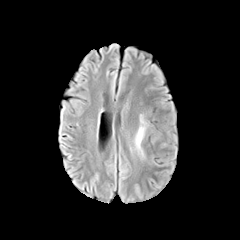
FLAIR magnetic resonance.
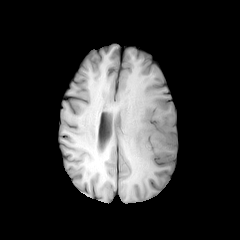
Same slice, T1-weighted MR.
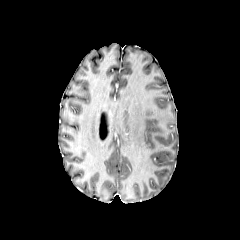
Post-contrast T1-weighted MR of the same slice.
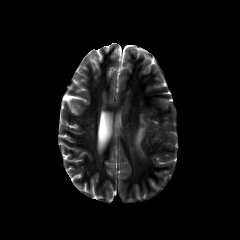
T2-weighted MR image of the same slice.
The edema appears at rect(129, 114, 149, 160).